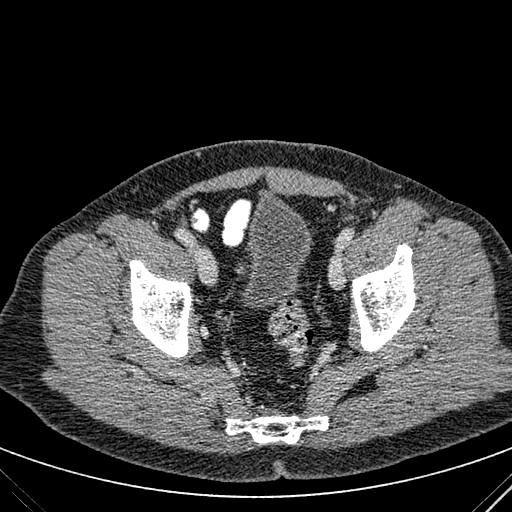
CT image
Annotated regions:
- urinary bladder: bbox=[235, 197, 314, 310]; bbox=[231, 239, 246, 295]